Computed tomography, Liver 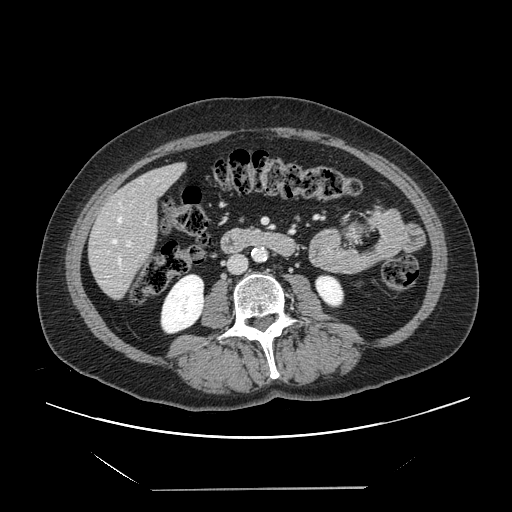
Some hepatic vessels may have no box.
Segmented structures:
* hepatic vessel: <box>110,238,117,244</box>, <box>126,240,131,246</box>, <box>107,251,109,253</box>, <box>118,201,123,210</box>, <box>117,215,122,224</box>, <box>117,255,121,270</box>